FLAIR magnetic resonance.
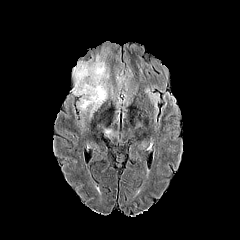
T1-weighted MR.
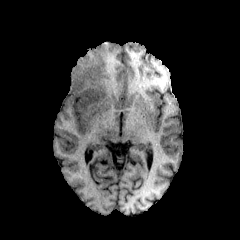
Post-contrast T1-weighted magnetic resonance.
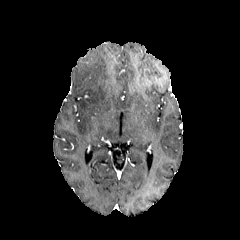
T2-weighted magnetic resonance.
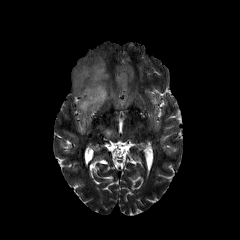
2 edema regions appear at [116,74,125,87], [72,61,109,117].